FLAIR MR image.
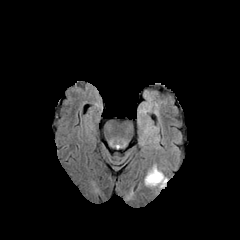
T1-weighted MRI.
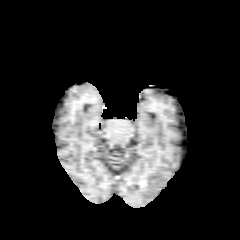
Post-contrast T1-weighted magnetic resonance.
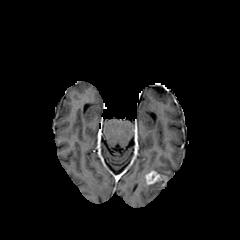
T2-weighted MRI.
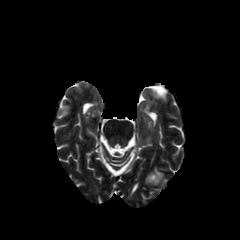
Brain.
{"enhancing_tumor": ["x1=145, y1=171, x2=164, y2=184"], "edema": ["x1=144, y1=164, x2=168, y2=189"]}